Slice 37 of 144 | CT scan slice

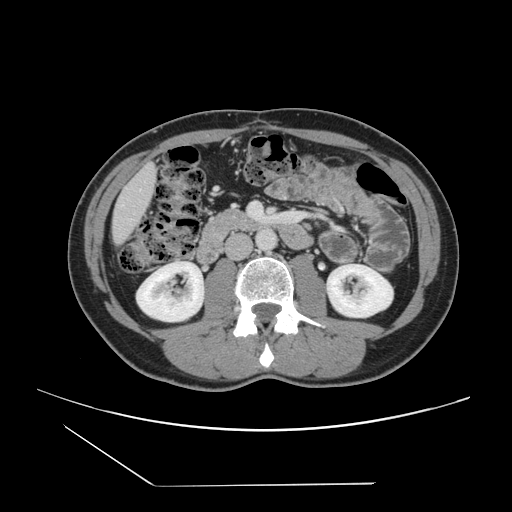

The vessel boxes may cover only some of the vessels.
Findings:
- hepatic vessel: [119, 205, 123, 206]